Image size 512x512, CT image, Field of view 360 mm wide, 1.25 mm slice spacing

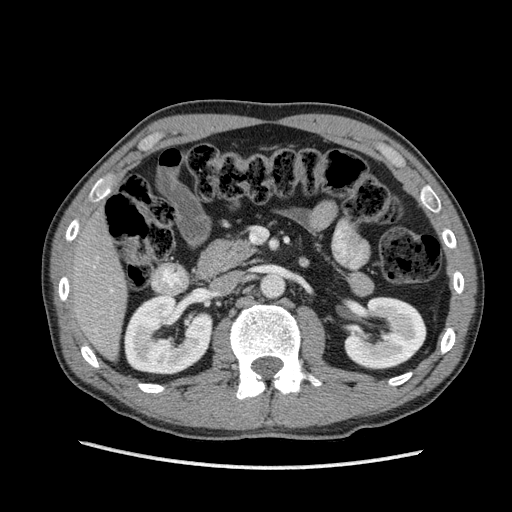
Kidney — box(345, 298, 425, 367); box(125, 295, 210, 372).
Liver — box(63, 208, 127, 360).